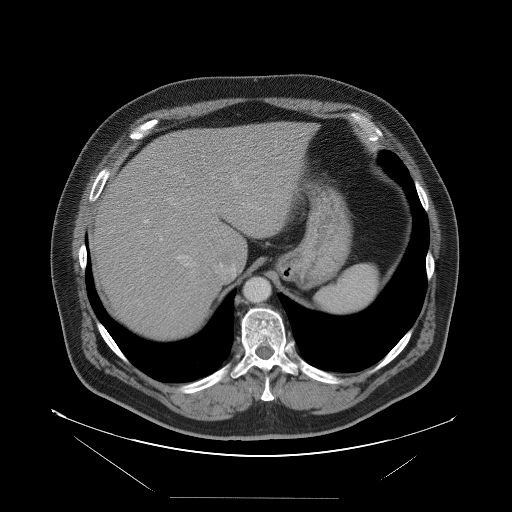
CT. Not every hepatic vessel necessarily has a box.
* hepatic vessel: bbox=[191, 270, 193, 272]; bbox=[219, 263, 222, 267]; bbox=[144, 219, 148, 222]; bbox=[159, 238, 162, 240]; bbox=[178, 255, 186, 259]